Abdomen | Computed tomography
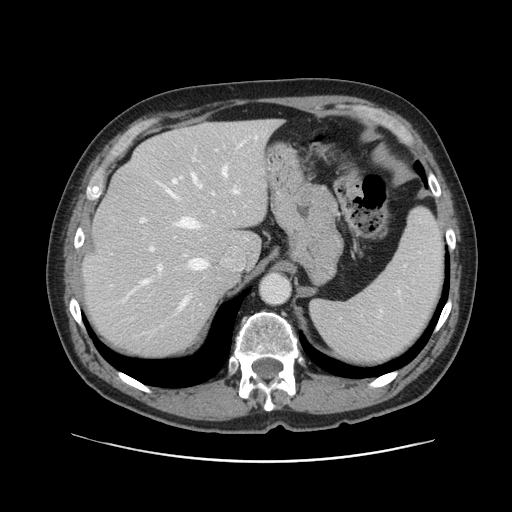
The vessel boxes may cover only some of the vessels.
Annotated regions:
* hepatic vessel (top 15 of 17): (212,192,214,194), (223,166,226,174), (233,189,238,192), (172,179,176,182), (140,279,150,285), (123,291,132,300), (150,247,153,250), (158,183,161,184), (158,265,161,273), (192,173,201,187), (180,298,187,308), (189,259,206,269), (178,217,197,227), (140,218,146,222), (165,187,175,197)